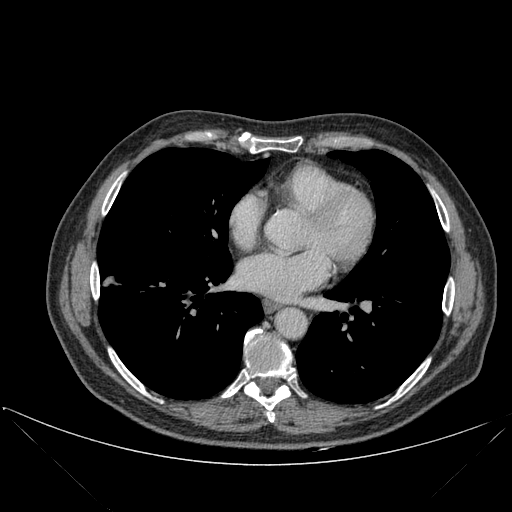
512x512 px. CT image. 2 lung regions are bounded by {"x1": 97, "y1": 148, "x2": 268, "y2": 399}, {"x1": 296, "y1": 149, "x2": 449, "y2": 403}. 9 bone regions appear at {"x1": 90, "y1": 263, "x2": 99, "y2": 299}, {"x1": 389, "y1": 359, "x2": 430, "y2": 401}, {"x1": 222, "y1": 329, "x2": 295, "y2": 397}, {"x1": 102, "y1": 176, "x2": 121, "y2": 214}, {"x1": 250, "y1": 137, "x2": 302, "y2": 153}, {"x1": 442, "y1": 278, "x2": 454, "y2": 314}, {"x1": 244, "y1": 382, "x2": 290, "y2": 422}, {"x1": 433, "y1": 192, "x2": 449, "y2": 231}, {"x1": 108, "y1": 348, "x2": 147, "y2": 395}.